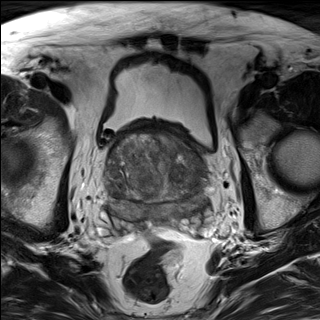
T2-weighted MR image.
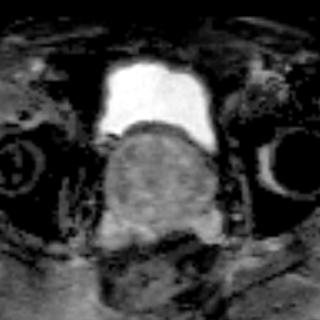
Same slice, ADC magnetic resonance.
Prostate transition zone: bounding box <box>104,133,205,203</box>.
Prostate peripheral zone: bounding box <box>105,182,205,218</box>.